Brain, 240x240 px
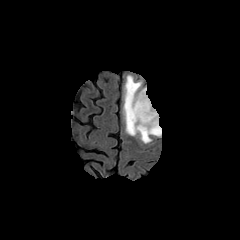
FLAIR MR.
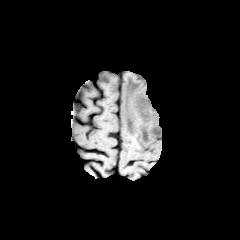
T1-weighted MR image.
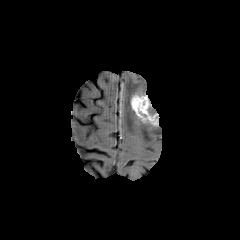
Post-contrast T1-weighted MR.
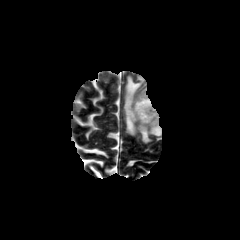
T2-weighted MR image.
* enhancing tumor: 131:93:158:129
* non-enhancing tumor core: 148:107:157:115
* edema: 122:75:161:144